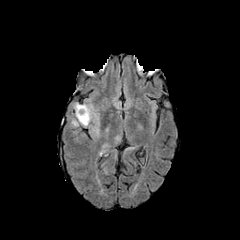
FLAIR MR.
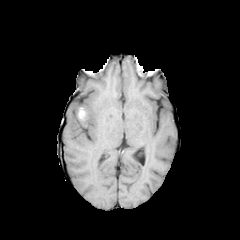
T1-weighted MR image.
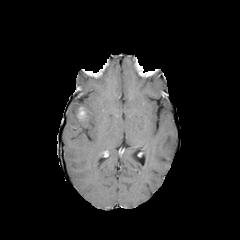
Post-contrast T1-weighted magnetic resonance.
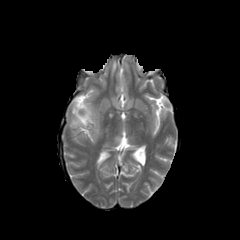
T2-weighted magnetic resonance.
Brain
edema: l=70, t=102, r=93, b=130 | non-enhancing tumor core: l=76, t=106, r=90, b=121